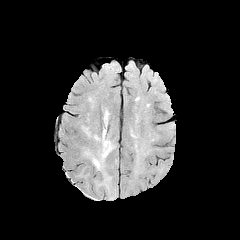
FLAIR MRI.
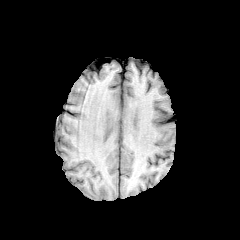
Same slice, T1-weighted magnetic resonance.
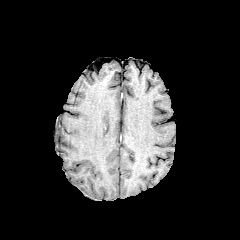
Post-contrast T1-weighted MRI of the same slice.
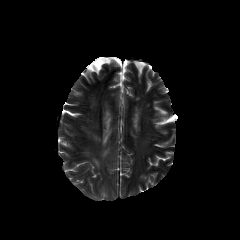
T2-weighted magnetic resonance of the same slice.
Brain.
edema:
  - (103,110,110,128)
  - (102,129,114,157)